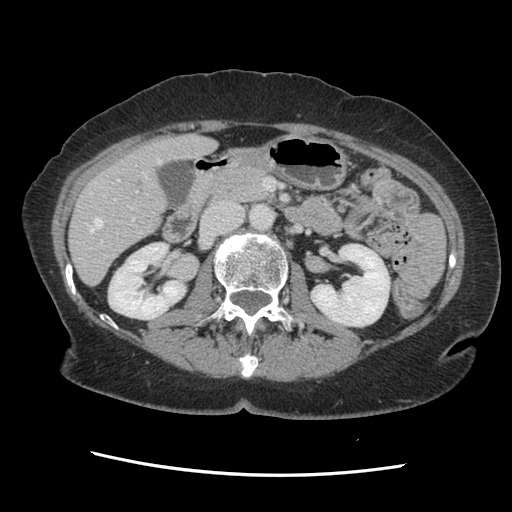

512x512 px, CT scan slice, Abdomen
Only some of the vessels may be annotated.
liver_tumor:
  - bbox=[133, 178, 144, 188]
hepatic_vessel:
  - bbox=[86, 218, 102, 232]
  - bbox=[132, 217, 134, 222]
  - bbox=[136, 190, 137, 191]
  - bbox=[157, 159, 160, 162]
  - bbox=[141, 173, 146, 176]
  - bbox=[101, 241, 102, 243]